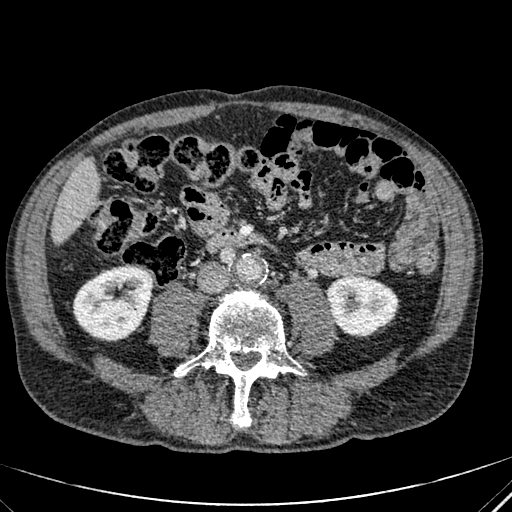
CT image
The liver appears at 52,160,99,241. 2 kidney regions are located at 74,267,151,339; 328,276,396,334.